240x240, Head, Field of view 240x240 mm, Slice index 62
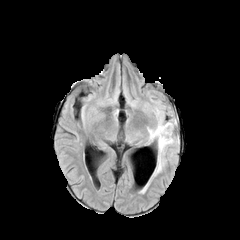
FLAIR MR image.
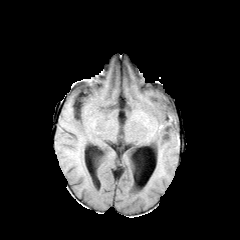
T1-weighted magnetic resonance.
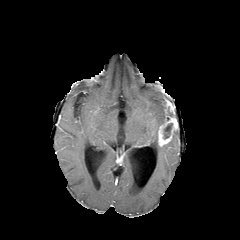
Post-contrast T1-weighted MR image.
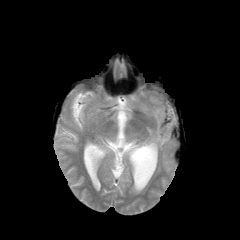
T2-weighted MR image.
<segmentation>
  <edema>rect(148, 101, 174, 175); rect(162, 123, 173, 138)</edema>
  <enhancing_tumor>rect(158, 130, 167, 145)</enhancing_tumor>
  <non-enhancing_tumor_core>rect(163, 107, 175, 124)</non-enhancing_tumor_core>
</segmentation>